38x49 px; MR; Hippocampus 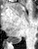 - posterior hippocampus: 11:38:20:42